Head
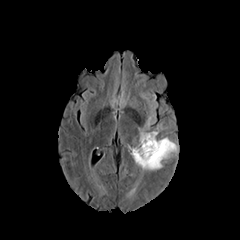
FLAIR MR.
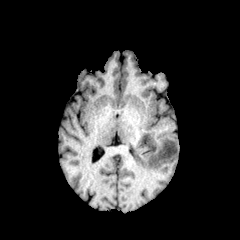
T1-weighted MRI.
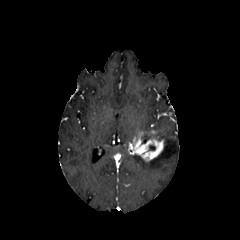
Post-contrast T1-weighted magnetic resonance of the same slice.
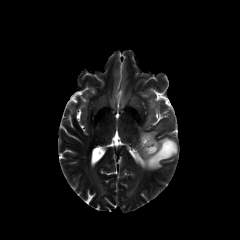
T2-weighted magnetic resonance.
Edema: bounding box left=133, top=137, right=176, bottom=169.
Enhancing tumor: bounding box left=133, top=132, right=164, bottom=162.